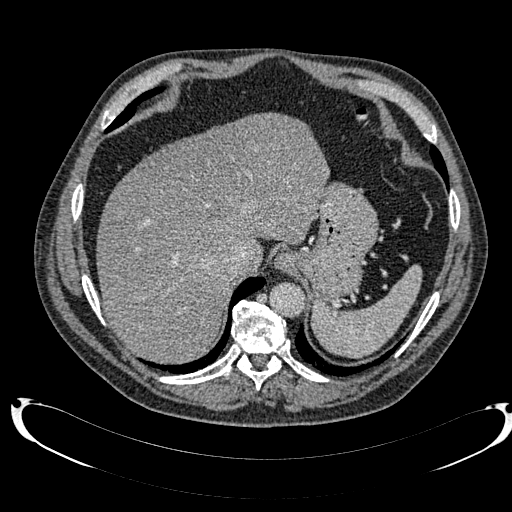 Computed tomography | Image size 512x512
The liver appears at <bbox>97, 113, 327, 362</bbox>. The liver lesion lies within <bbox>137, 121, 267, 222</bbox>.